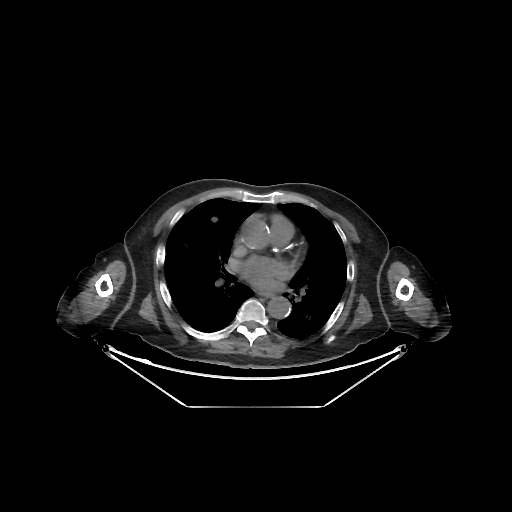
CT slice | 512x512 px
Bone at bbox=[156, 248, 164, 263]; bbox=[396, 278, 413, 300]; bbox=[184, 299, 267, 345]; bbox=[95, 274, 112, 297]; bbox=[243, 192, 279, 202]; bbox=[160, 283, 170, 306]; bbox=[347, 263, 353, 279]; bbox=[325, 303, 343, 330].
Lung at bbox=[164, 198, 262, 332]; bbox=[276, 203, 346, 339].